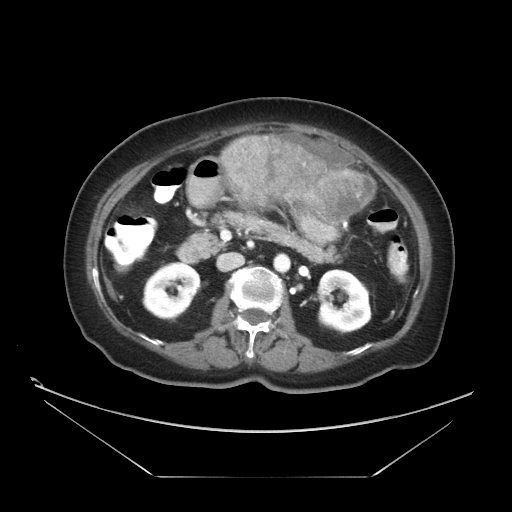

Computed tomography

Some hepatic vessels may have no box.
Liver tumor — region(221, 137, 374, 223).